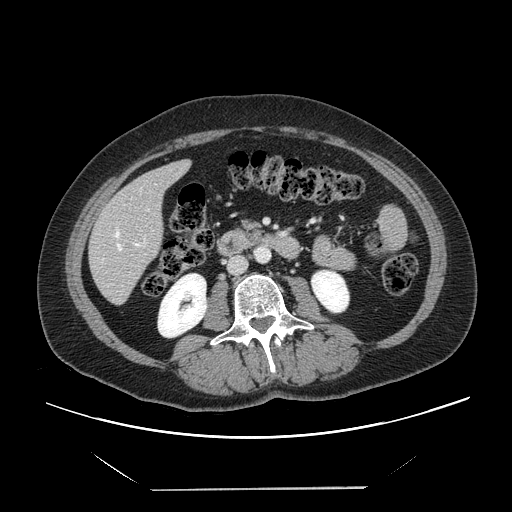 Liver | CT slice
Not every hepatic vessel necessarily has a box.
Hepatic vessel — bbox=[112, 227, 122, 251]; bbox=[146, 208, 149, 210]; bbox=[132, 239, 145, 246].